CT

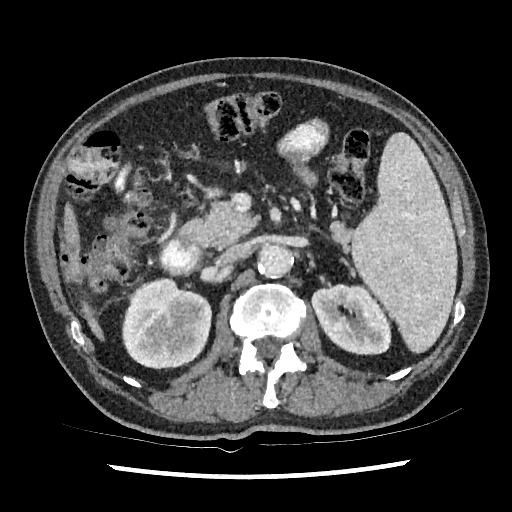
Liver lesion = (x1=73, y1=268, x2=79, y2=279), (x1=68, y1=240, x2=78, y2=255).
Kidney = (x1=312, y1=285, x2=390, y2=354), (x1=123, y1=279, x2=211, y2=368).
Liver = (x1=82, y1=301, x2=103, y2=339), (x1=65, y1=204, x2=79, y2=278).